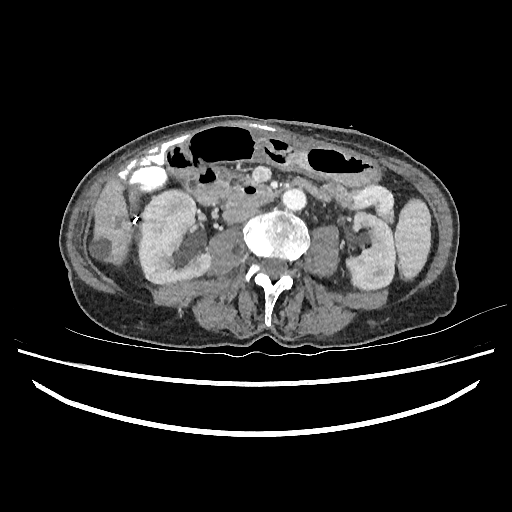 CT scan slice
Annotated regions:
* liver: box=[90, 179, 132, 264]; box=[128, 186, 138, 214]
* kidney: box=[346, 213, 395, 289]; box=[139, 190, 210, 283]
* hepatic lesion: box=[90, 239, 110, 259]